CT scan slice | Abdomen
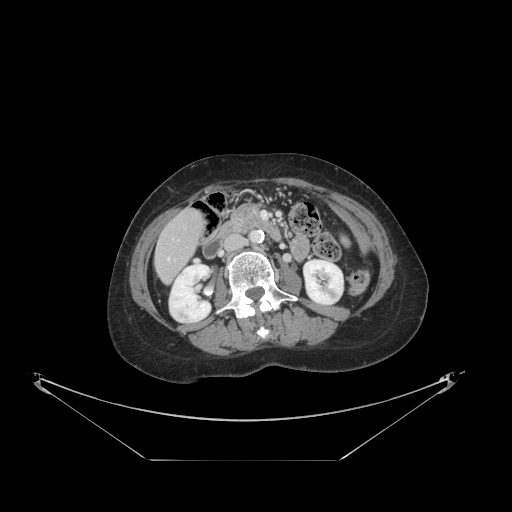
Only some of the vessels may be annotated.
<segmentation>
  <hepatic_vessel>168 258 169 260</hepatic_vessel>
</segmentation>